Image width 385 mm; Liver; CT scan slice

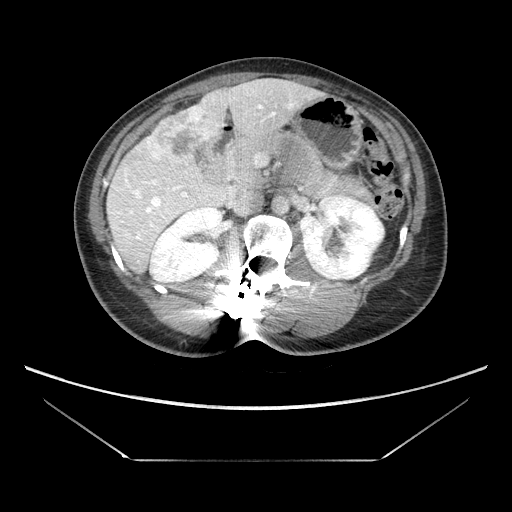
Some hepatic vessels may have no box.
<segmentation>
  <liver_tumor>146,107,219,162</liver_tumor>
</segmentation>